Head
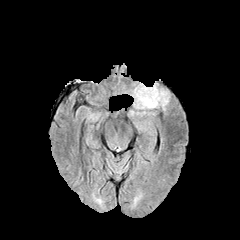
FLAIR MR.
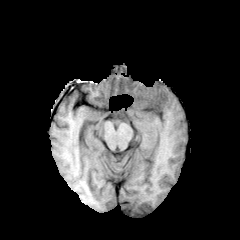
T1-weighted MR image.
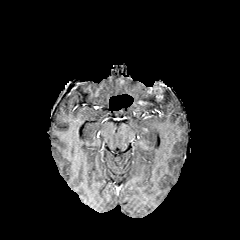
Post-contrast T1-weighted magnetic resonance.
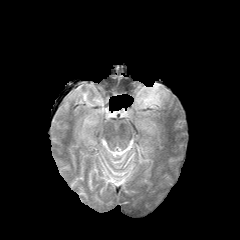
T2-weighted MRI of the same slice.
Annotated regions:
• edema: left=135, top=88, right=168, bottom=109; left=133, top=85, right=148, bottom=97
• enhancing tumor: left=147, top=83, right=163, bottom=100
• non-enhancing tumor core: left=137, top=91, right=156, bottom=104